Slice 24 of 132, CT scan slice, 512x512 px, Abdomen

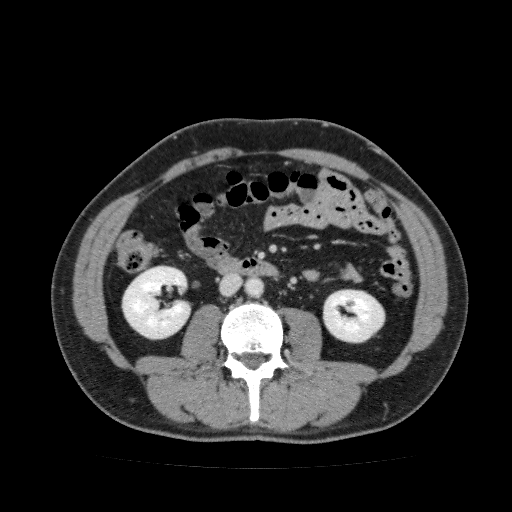
- kidney: box=[122, 266, 190, 338]; box=[323, 290, 384, 342]